CT, Abdomen, Field of view 700x700 mm 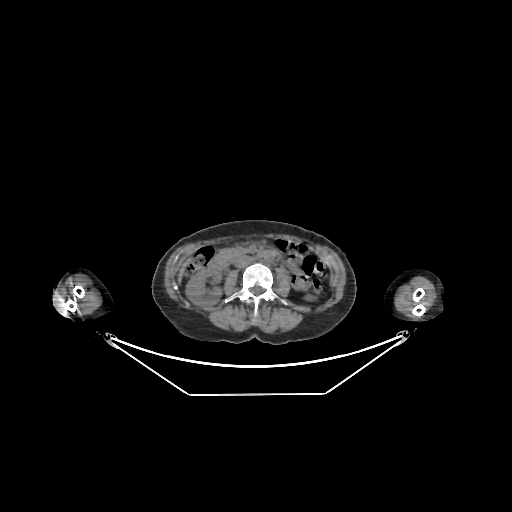 kidney: left=185, top=267, right=222, bottom=306; left=304, top=293, right=315, bottom=301